CT scan slice 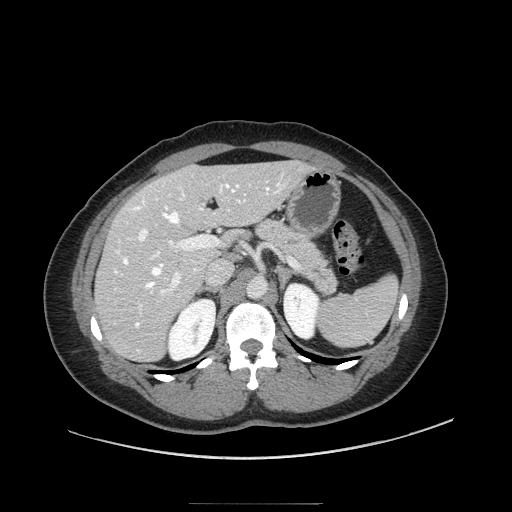 pancreas: 252, 217, 339, 296